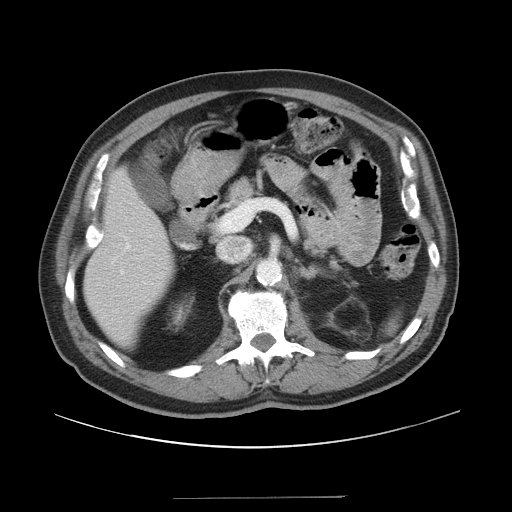
Computed tomography, Abdomen
<segmentation>
  <pancreas>[227, 177, 257, 209]</pancreas>
</segmentation>